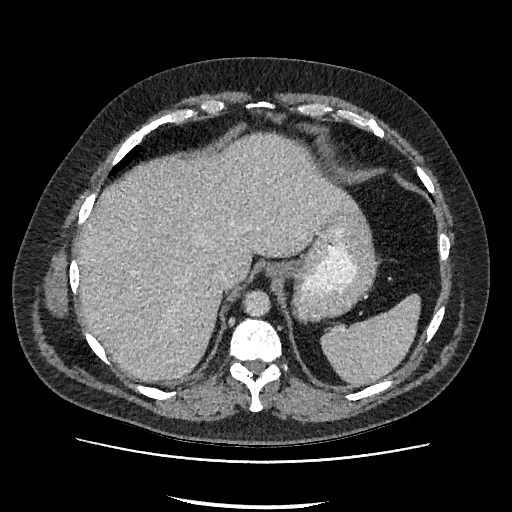 Abdomen; 512x512 px; Computed tomography

<segmentation>
  <liver>x1=79, y1=134, x2=356, y2=379</liver>
</segmentation>